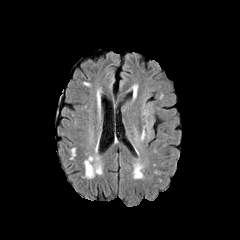
FLAIR MR.
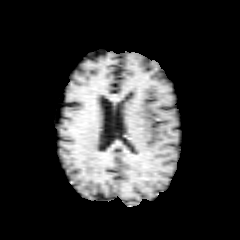
T1-weighted MR of the same slice.
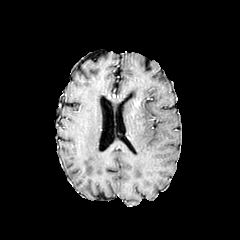
Post-contrast T1-weighted MR.
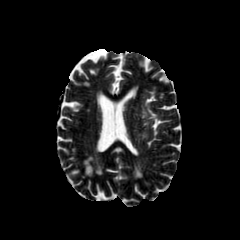
T2-weighted magnetic resonance.
Findings:
* edema: 142, 104, 150, 130